CT image, Field of view 338 mm wide, 3.00 mm slice spacing
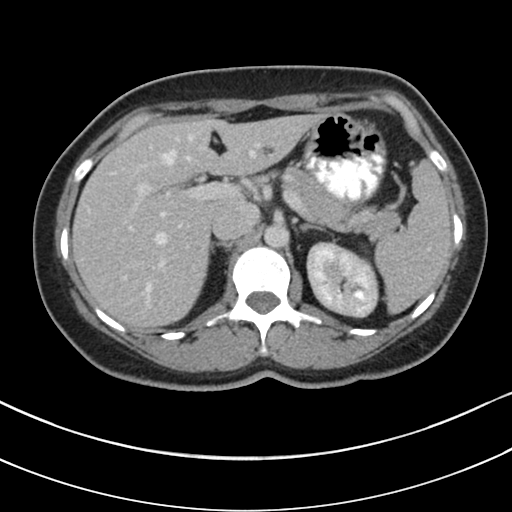
The pancreas is at bbox=[255, 165, 401, 241].